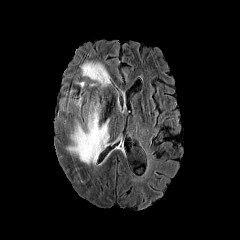
FLAIR MRI.
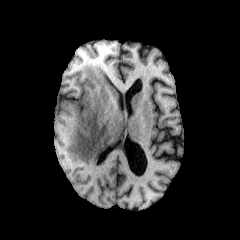
Same slice, T1-weighted MR.
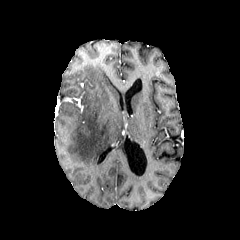
Post-contrast T1-weighted magnetic resonance of the same slice.
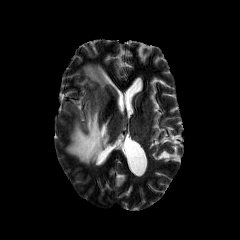
T2-weighted MR.
<segmentation>
  <non-enhancing_tumor_core>x1=87 y1=108 x2=100 y2=127</non-enhancing_tumor_core>
  <edema>x1=78 y1=90 x2=87 y2=107, x1=60 y1=88 x2=110 y2=165, x1=81 y1=63 x2=111 y2=90</edema>
</segmentation>